Abdomen, Computed tomography

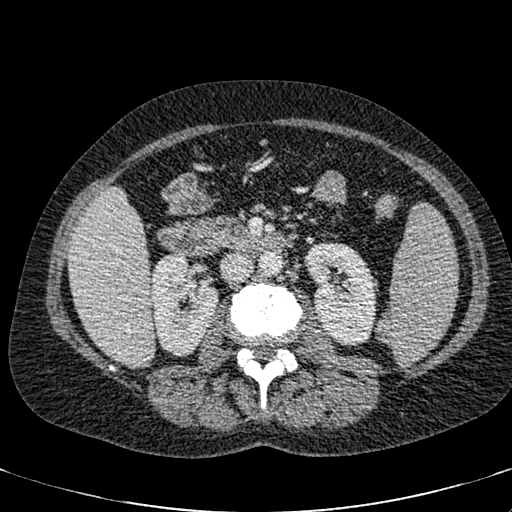
Liver = [x1=68, y1=188, x2=153, y2=364].
Kidney = [x1=151, y1=253, x2=217, y2=355], [x1=305, y1=243, x2=375, y2=344].